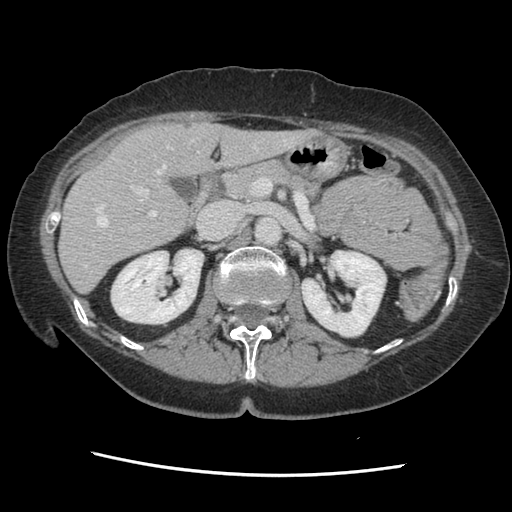 CT slice.

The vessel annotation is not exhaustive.
11 hepatic vessel regions are bounded by [x1=225, y1=152, x2=226, y2=153], [x1=140, y1=198, x2=142, y2=200], [x1=138, y1=189, x2=148, y2=195], [x1=167, y1=145, x2=171, y2=149], [x1=85, y1=264, x2=86, y2=266], [x1=95, y1=204, x2=103, y2=211], [x1=130, y1=185, x2=134, y2=188], [x1=149, y1=211, x2=155, y2=215], [x1=156, y1=165, x2=165, y2=173], [x1=97, y1=216, x2=107, y2=225], [x1=253, y1=144, x2=256, y2=148]. The liver tumor appears at [x1=184, y1=122, x2=191, y2=129].